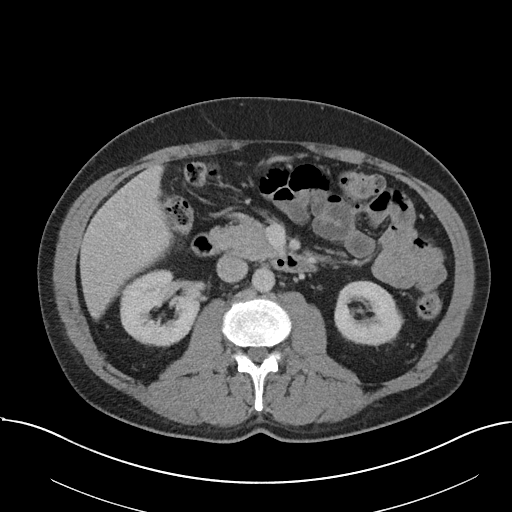

Computed tomography
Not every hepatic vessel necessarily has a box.
The hepatic vessel is bounded by {"x1": 119, "y1": 222, "x2": 126, "y2": 227}.